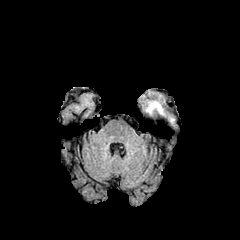
FLAIR magnetic resonance.
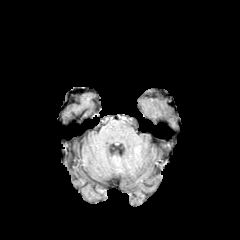
T1-weighted MR image of the same slice.
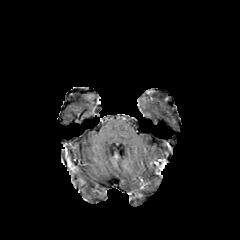
Same slice, post-contrast T1-weighted MRI.
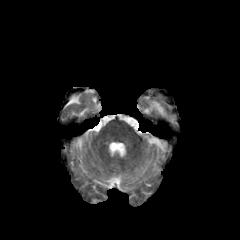
Same slice, T2-weighted magnetic resonance.
Head
Segmented structures:
• edema: x1=145, y1=101, x2=167, y2=116